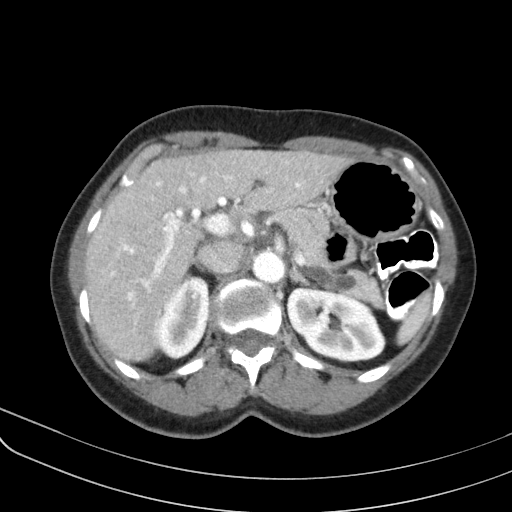
CT image. Pancreas: 274, 207, 384, 308.
Pancreatic tumor: 300, 267, 355, 290.